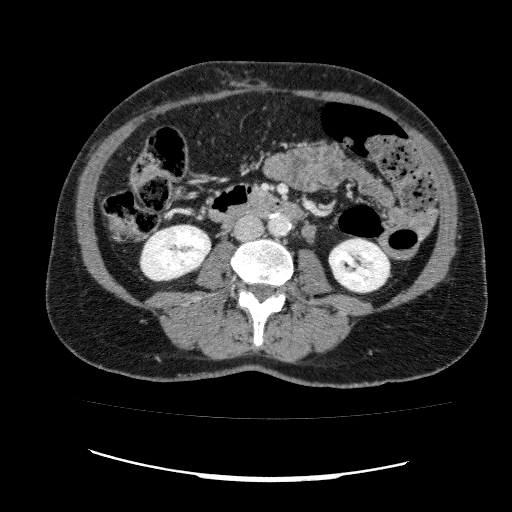 CT slice
Kidney — (141, 225, 209, 280), (329, 239, 389, 291).